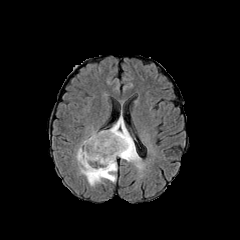
FLAIR MR.
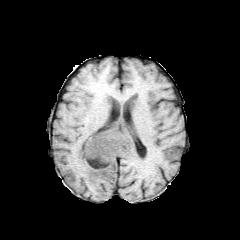
Same slice, T1-weighted MR.
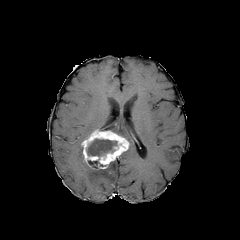
Post-contrast T1-weighted MR image of the same slice.
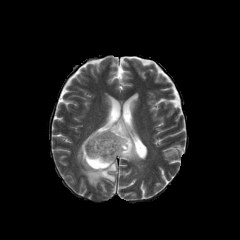
T2-weighted MR image of the same slice.
Brain.
Non-enhancing tumor core at left=87, top=139, right=116, bottom=155; left=88, top=160, right=98, bottom=168.
Enhancing tumor at left=81, top=129, right=130, bottom=169.
Edema at left=109, top=112, right=144, bottom=169; left=76, top=145, right=117, bottom=186.